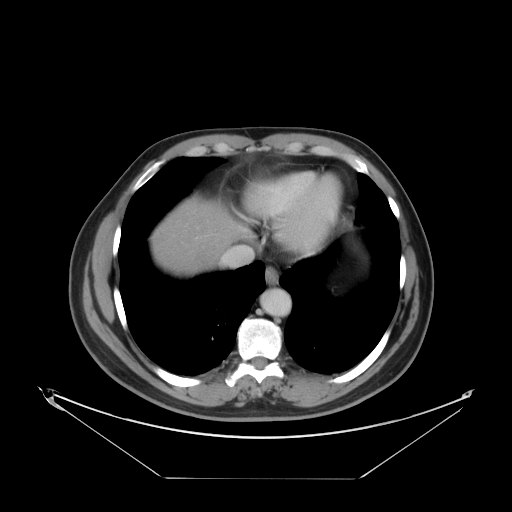 CT; Abdomen; 512x512 px
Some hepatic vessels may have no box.
<segmentation>
  <hepatic_vessel>229:253:250:262</hepatic_vessel>
</segmentation>